Brain
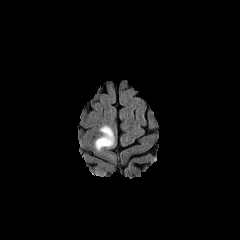
FLAIR MR.
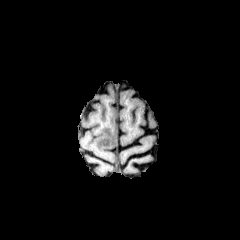
T1-weighted magnetic resonance of the same slice.
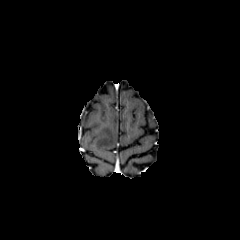
Same slice, post-contrast T1-weighted MR.
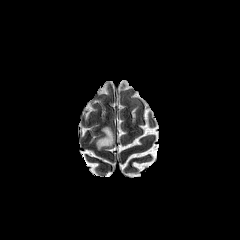
T2-weighted MR image.
The edema lies within (96,126,114,149).